Computed tomography | Slice 526 of 630 | Liver 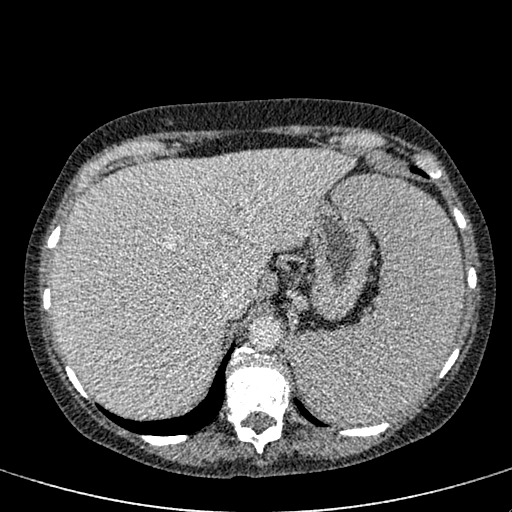
liver: 53:148:357:415